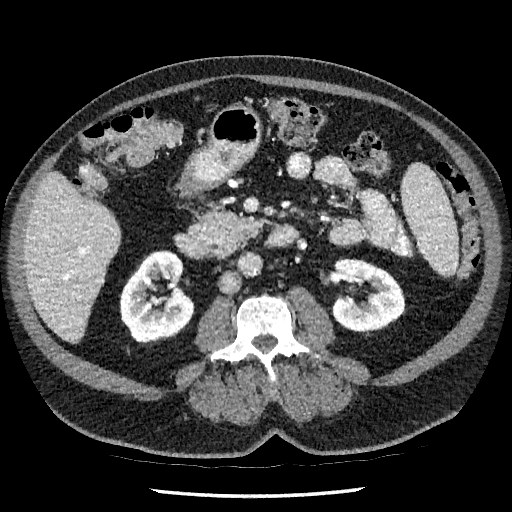

Image size 512x512. CT scan slice.

Annotated regions:
- kidney: x1=121, y1=252, x2=192, y2=341; x1=331, y1=259, x2=403, y2=330
- liver: x1=24, y1=171, x2=120, y2=341